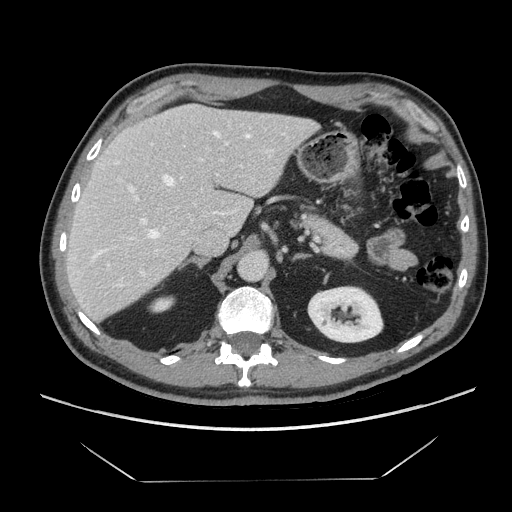 Abdomen | Computed tomography
<segmentation>
  <pancreas>(left=309, top=214, right=357, bottom=257)</pancreas>
</segmentation>